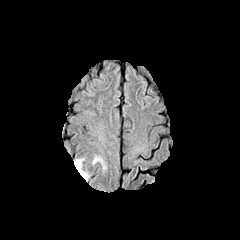
FLAIR MRI.
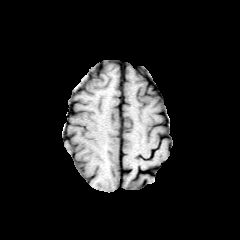
T1-weighted magnetic resonance.
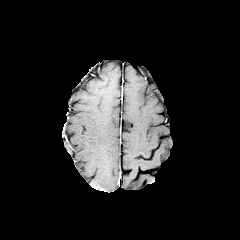
Same slice, post-contrast T1-weighted MRI.
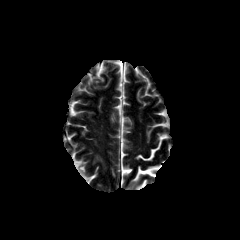
T2-weighted magnetic resonance.
Findings:
• edema: {"x1": 74, "y1": 159, "x2": 87, "y2": 179}